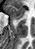 MRI. 35x49.
<segmentation>
  <anterior_hippocampus>box(9, 6, 25, 19)</anterior_hippocampus>
</segmentation>